Slice 64 of 155
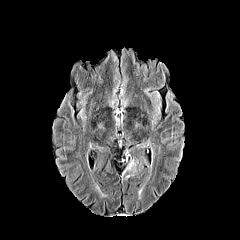
FLAIR magnetic resonance.
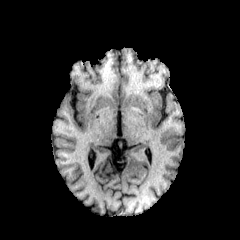
Same slice, T1-weighted MR image.
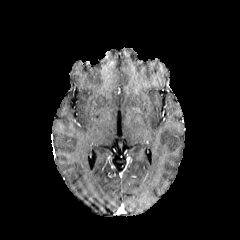
Post-contrast T1-weighted magnetic resonance.
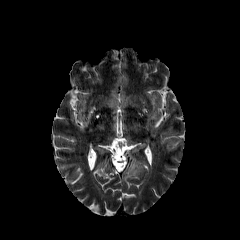
T2-weighted MRI.
• edema: x1=123 y1=159 x2=135 y2=175